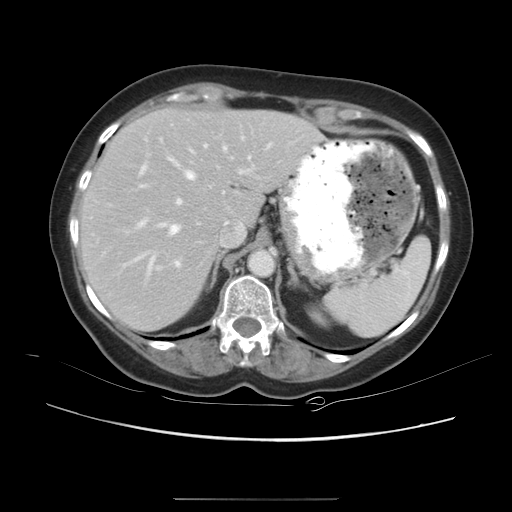 Image size 512x512; CT
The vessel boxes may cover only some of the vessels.
The principal 15 hepatic vessel regions (of 23) appear at (x1=241, y1=137, x2=244, y2=139), (x1=183, y1=170, x2=195, y2=180), (x1=222, y1=146, x2=226, y2=151), (x1=158, y1=223, x2=180, y2=235), (x1=139, y1=164, x2=146, y2=175), (x1=238, y1=166, x2=254, y2=174), (x1=123, y1=252, x2=160, y2=274), (x1=176, y1=199, x2=181, y2=204), (x1=204, y1=144, x2=206, y2=147), (x1=167, y1=156, x2=179, y2=167), (x1=189, y1=149, x2=194, y2=153), (x1=175, y1=260, x2=180, y2=267), (x1=136, y1=218, x2=147, y2=228), (x1=266, y1=143, x2=271, y2=148), (x1=139, y1=185, x2=146, y2=187).